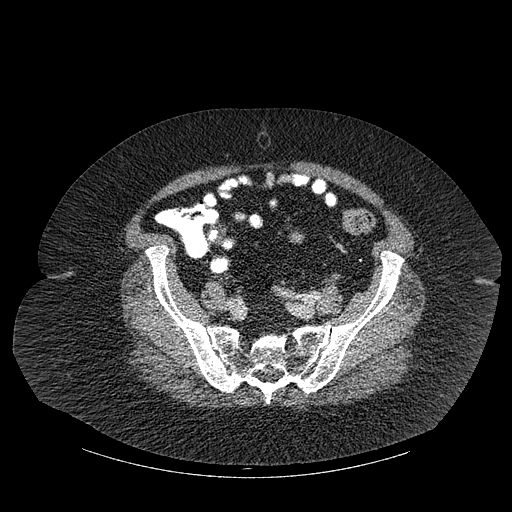

CT slice. 512x512.
The bone appears at x1=145 y1=245 x2=403 y2=403.